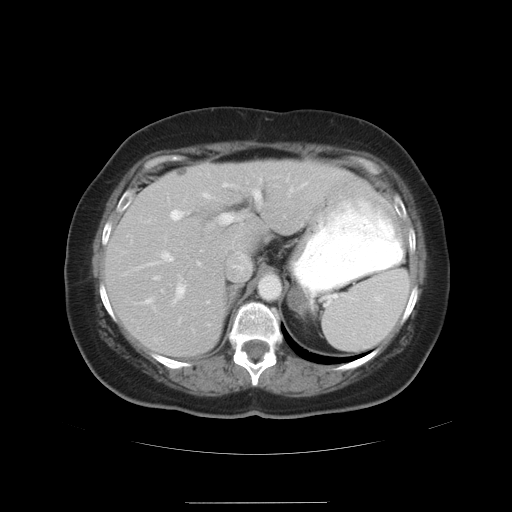

CT. Abdomen.
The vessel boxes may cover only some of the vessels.
13 hepatic vessel regions appear at region(161, 290, 162, 291); region(169, 209, 187, 221); region(300, 182, 306, 187); region(197, 261, 200, 265); region(291, 189, 292, 190); region(172, 276, 185, 304); region(201, 191, 213, 199); region(153, 277, 159, 279); region(139, 297, 153, 304); region(223, 184, 227, 186); region(218, 214, 240, 224); region(133, 250, 173, 270); region(232, 254, 248, 272).